FLAIR MR image.
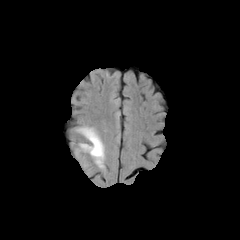
T1-weighted MRI.
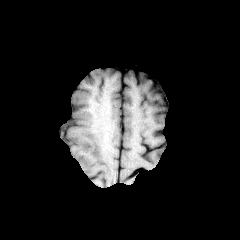
Post-contrast T1-weighted MR.
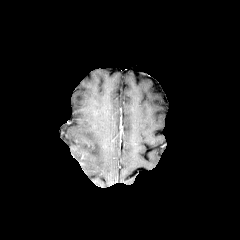
T2-weighted MR.
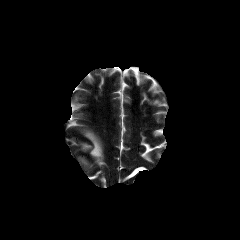
Brain
* edema: x1=81, y1=128, x2=103, y2=166